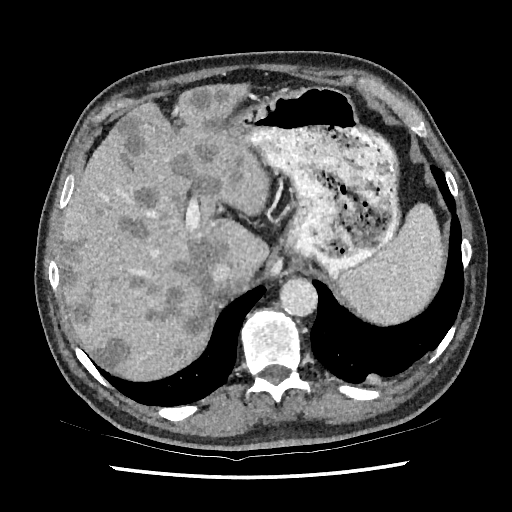 CT

Annotated regions:
• liver lesion (largest 15 of 18): (x1=90, y1=335, x2=132, y2=369), (x1=119, y1=215, x2=150, y2=239), (x1=127, y1=278, x2=150, y2=290), (x1=194, y1=142, x2=220, y2=163), (x1=116, y1=115, x2=144, y2=172), (x1=142, y1=232, x2=230, y2=335), (x1=61, y1=235, x2=88, y2=289), (x1=173, y1=346, x2=184, y2=357), (x1=70, y1=296, x2=93, y2=324), (x1=188, y1=90, x2=230, y2=111), (x1=160, y1=224, x2=169, y2=232), (x1=227, y1=156, x2=245, y2=181), (x1=169, y1=152, x2=223, y2=199), (x1=204, y1=117, x2=227, y2=128), (x1=134, y1=186, x2=158, y2=209)
• liver: (x1=60, y1=84, x2=267, y2=380)